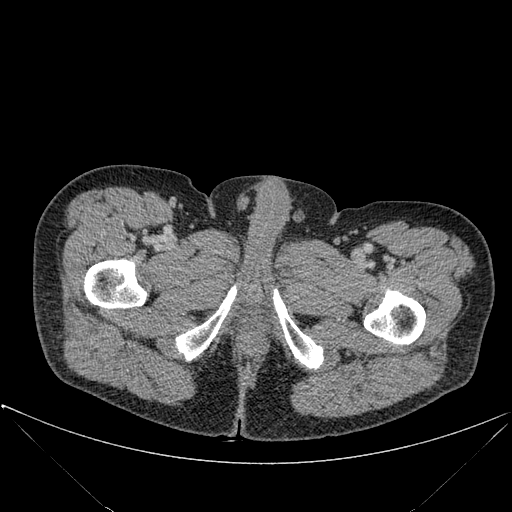 512x512 px. CT image. Bone: bounding box (176,286,236,360), (84,259,146,308), (273,289,323,368), (364,290,425,344).